Slice index 56, CT 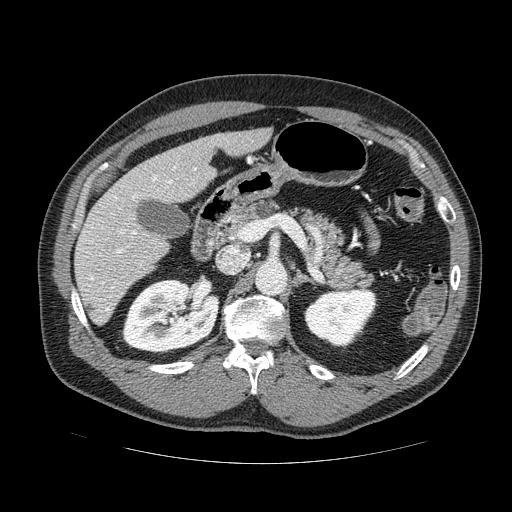

The pancreas is at [223, 199, 376, 289].